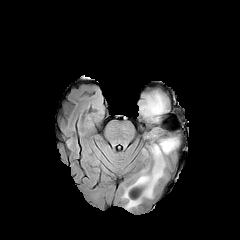
FLAIR magnetic resonance.
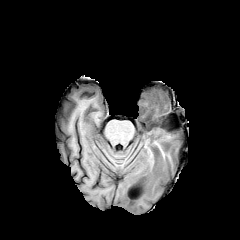
T1-weighted MR image.
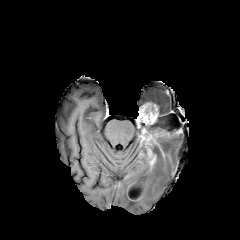
Post-contrast T1-weighted magnetic resonance.
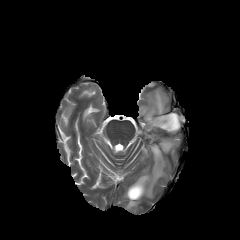
T2-weighted magnetic resonance of the same slice.
Brain.
2 edema regions are bounded by region(138, 93, 166, 124); region(123, 134, 178, 208). The enhancing tumor lies within region(144, 104, 157, 121).